Slice index 51
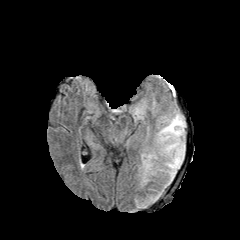
FLAIR MRI.
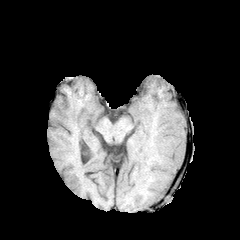
Same slice, T1-weighted magnetic resonance.
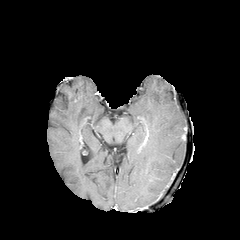
Same slice, post-contrast T1-weighted MR.
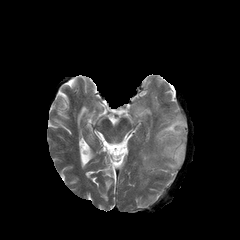
Same slice, T2-weighted MRI.
2 edema regions are located at <bbox>158, 113, 185, 187</bbox>, <bbox>143, 170, 152, 182</bbox>.